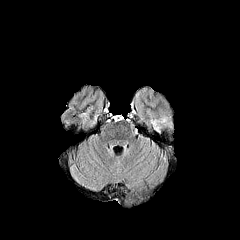
FLAIR MR image.
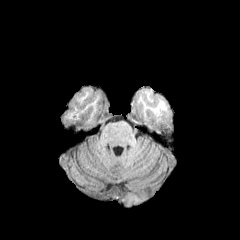
T1-weighted MR.
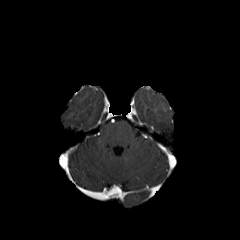
Post-contrast T1-weighted MR.
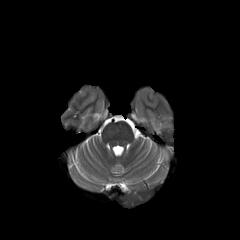
T2-weighted MR.
Brain
Edema: 150, 119, 169, 130.